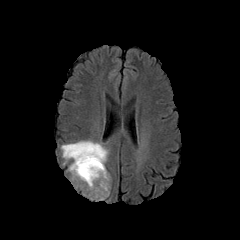
FLAIR magnetic resonance.
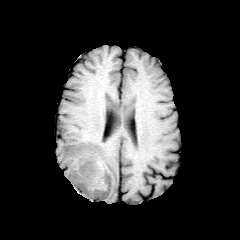
T1-weighted MR image.
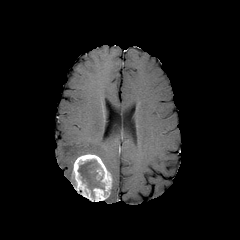
Post-contrast T1-weighted MR.
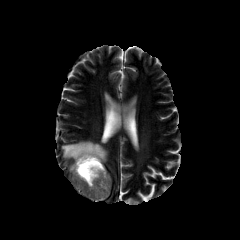
Same slice, T2-weighted MR.
Head. 240x240.
The edema is bounded by x1=61 y1=140 x2=108 y2=174. The enhancing tumor appears at x1=71 y1=154 x2=111 y2=201. The non-enhancing tumor core is located at x1=78 y1=159 x2=103 y2=189.